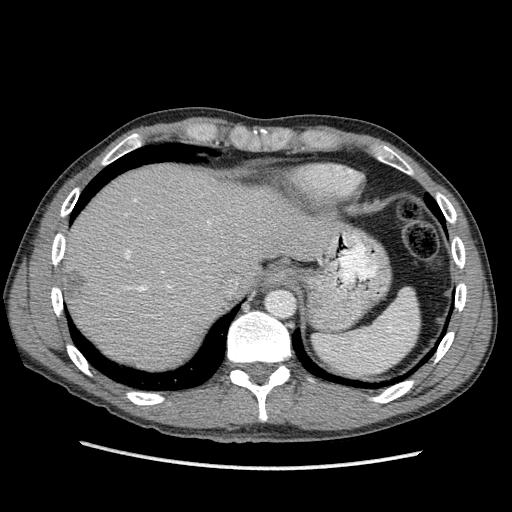
512x512 px | CT slice | Abdomen
Annotated regions:
• hepatic lesion: (62,270,88,298)
• liver: (62,163,341,371)